FLAIR MR.
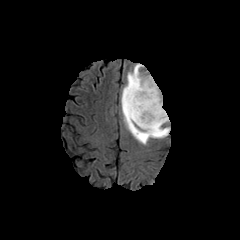
T1-weighted MRI.
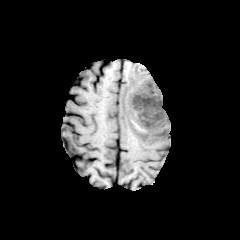
Post-contrast T1-weighted magnetic resonance.
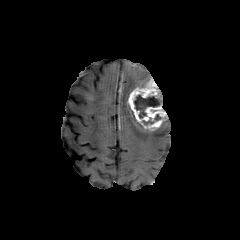
T2-weighted MRI.
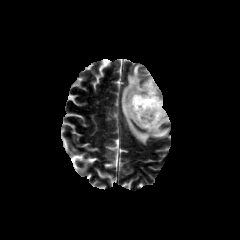
Brain
edema:
  - [x1=120, y1=63, x2=170, y2=145]
non-enhancing_tumor_core:
  - [x1=134, y1=95, x2=158, y2=118]
enhancing_tumor:
  - [x1=127, y1=77, x2=168, y2=133]